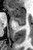

Image size 33x50, MRI, Hippocampus
Anterior hippocampus = 8 7 25 21.
Posterior hippocampus = 18 21 25 25.